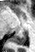
MR image

The posterior hippocampus lies within 10:33:27:45.